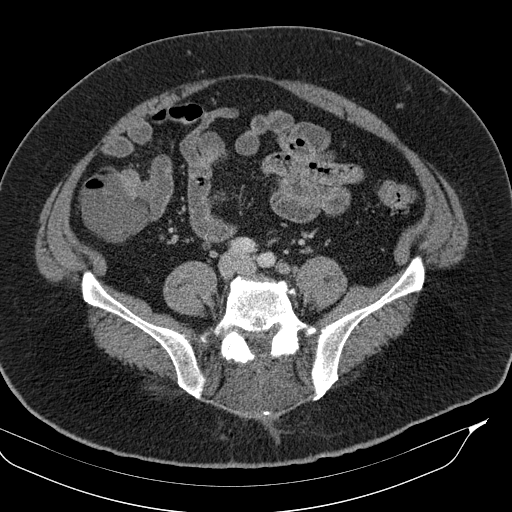 CT scan slice
The colon tumor is located at 120,169,139,199.